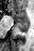 34x51 px. Hippocampus. MR image.
Anterior hippocampus: bounding box <box>11,8,29,23</box>.
Posterior hippocampus: bounding box <box>16,23,29,33</box>.